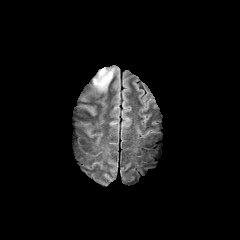
FLAIR MRI.
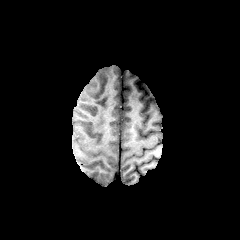
T1-weighted magnetic resonance.
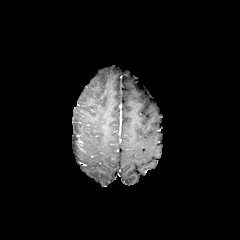
Same slice, post-contrast T1-weighted MR image.
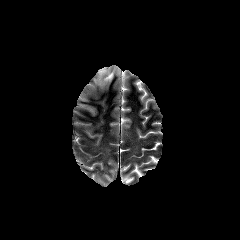
Same slice, T2-weighted MR.
240x240 | Head
Edema — region(93, 67, 114, 89).